CT image; Slice 49 of 95 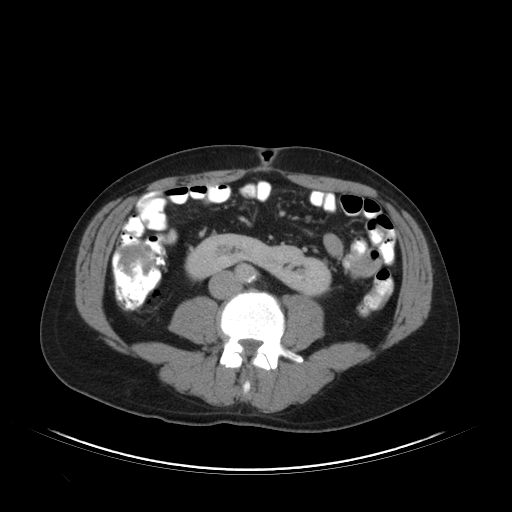

<segmentation>
  <colon_tumor>left=118, top=244, right=153, bottom=274</colon_tumor>
</segmentation>